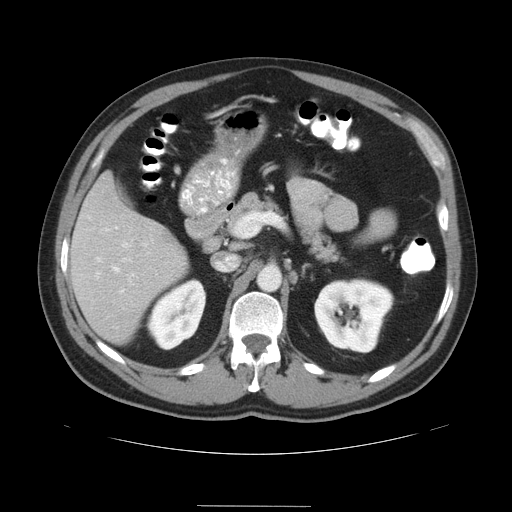

512x512. Computed tomography.

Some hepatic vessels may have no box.
hepatic_vessel:
  - 123:243:130:247
  - 123:258:131:262
  - 112:266:118:272
  - 237:213:260:235
  - 143:241:153:246
  - 121:290:123:292
  - 96:258:101:261
  - 100:228:112:232
  - 114:227:117:229
  - 95:272:100:278
  - 128:273:134:285